Head, Image width 240 mm, Slice 100 of 155
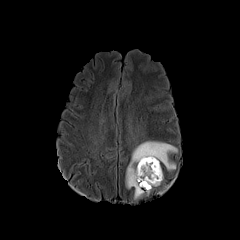
FLAIR MRI.
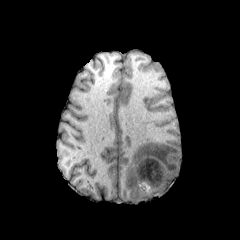
T1-weighted MR.
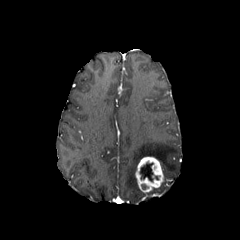
Post-contrast T1-weighted MR of the same slice.
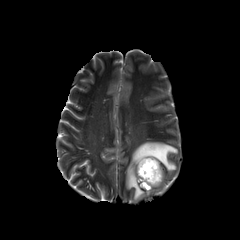
T2-weighted MR image.
Enhancing tumor: bounding box box=[134, 156, 164, 192].
Non-enhancing tumor core: bounding box box=[140, 162, 153, 181].
Edema: bounding box box=[126, 141, 177, 199].